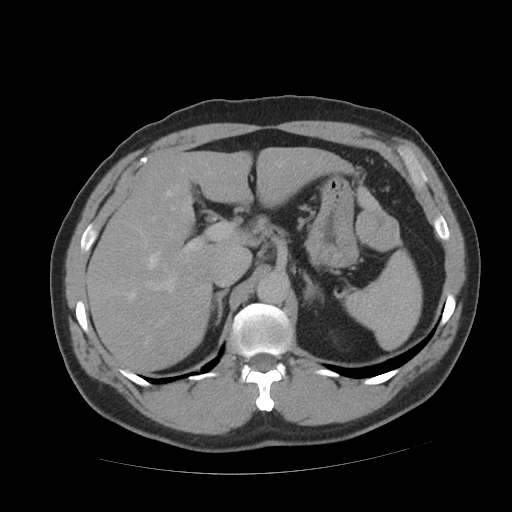

Abdomen | CT image
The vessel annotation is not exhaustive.
The liver tumor is located at (left=360, top=211, right=397, bottom=246). 8 hepatic vessel regions are bounded by (left=127, top=293, right=134, bottom=297), (left=130, top=283, right=139, bottom=289), (left=119, top=279, right=125, bottom=281), (left=149, top=252, right=156, bottom=266), (left=146, top=275, right=175, bottom=292), (left=167, top=191, right=171, bottom=195), (left=205, top=172, right=211, bottom=174), (left=183, top=242, right=202, bottom=256).